240x240 px; Brain
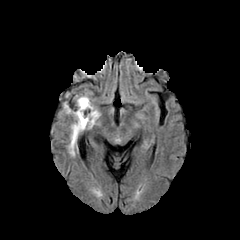
FLAIR magnetic resonance.
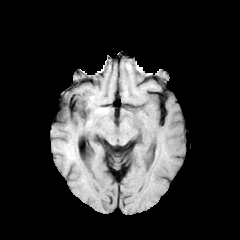
T1-weighted MR of the same slice.
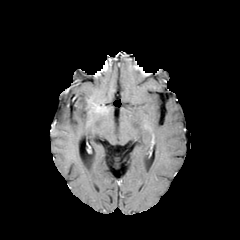
Post-contrast T1-weighted magnetic resonance.
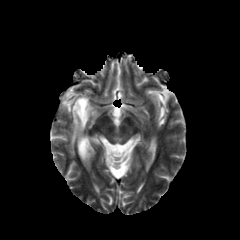
Same slice, T2-weighted MR image.
The edema appears at (x1=63, y1=94, x2=100, y2=155). The non-enhancing tumor core is at (x1=77, y1=98, x2=93, y2=125).